Computed tomography | Image size 512x512 | Slice index 272
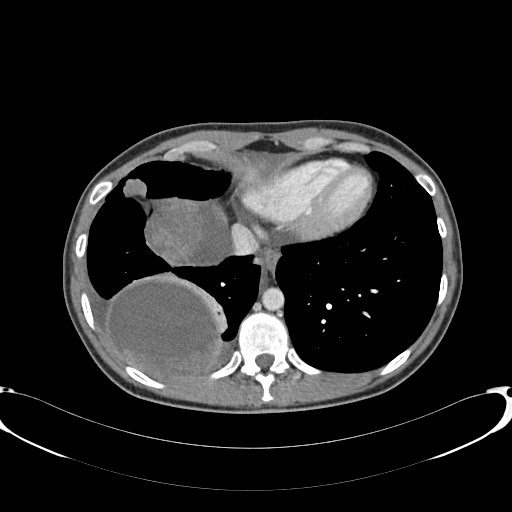
Segmented structures:
- liver: [x1=244, y1=167, x2=260, y2=183]